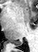
MRI slice.
<segmentation>
  <posterior_hippocampus>(11,41,22,45)</posterior_hippocampus>
</segmentation>